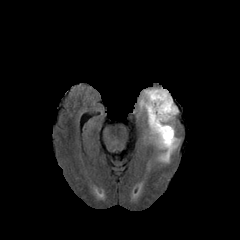
FLAIR MR.
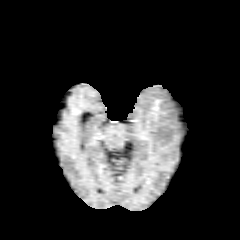
T1-weighted MR image.
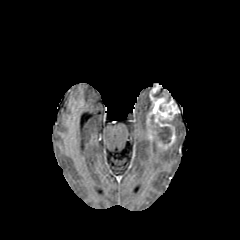
Post-contrast T1-weighted MR image.
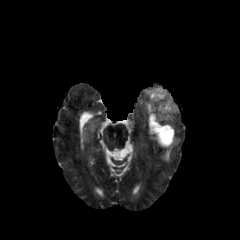
T2-weighted MR image.
Head | 240x240 px
Edema: 138:89:150:116, 158:138:179:162.
Enhancing tumor: 146:85:179:149.
Non-enhancing tumor core: 156:127:171:143.